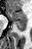
Hippocampus; 32x49 px; MR image
Posterior hippocampus at [15, 22, 26, 30].
Anterior hippocampus at [6, 10, 26, 21].